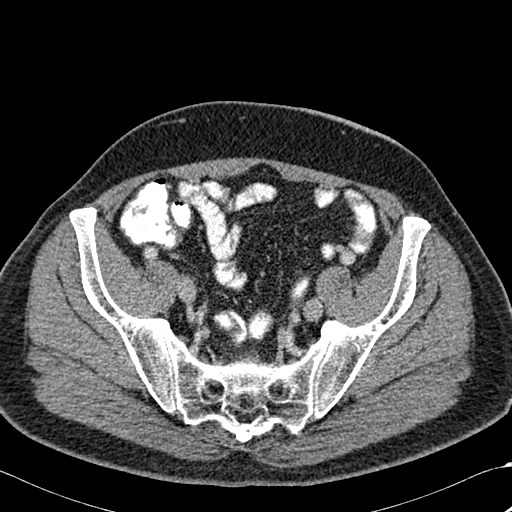 CT slice.

The bone is at region(70, 207, 430, 441).